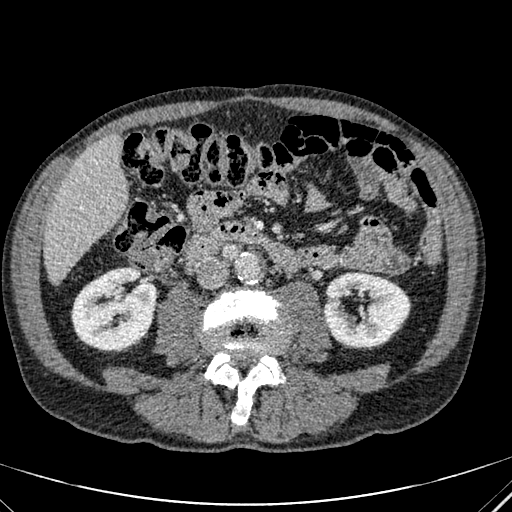

Abdomen. CT. 512x512 px.
Liver: bounding box bbox(45, 137, 126, 282).
Kidney: bounding box bbox(72, 268, 155, 349); bbox(325, 273, 409, 346).